Brain
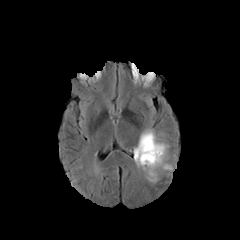
FLAIR magnetic resonance.
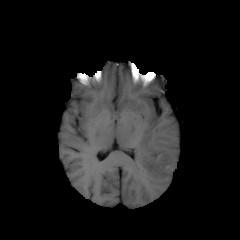
T1-weighted MR of the same slice.
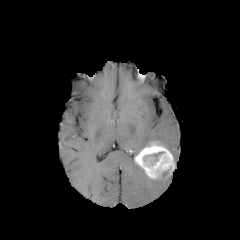
Post-contrast T1-weighted MR image.
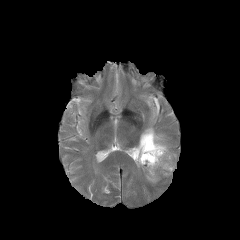
Same slice, T2-weighted MR image.
{
  "enhancing_tumor": [
    "box(134, 140, 176, 180)"
  ],
  "edema": [
    "box(133, 122, 170, 155)"
  ]
}